Slice 80/155.
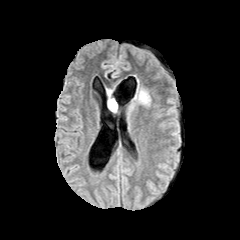
FLAIR MR image.
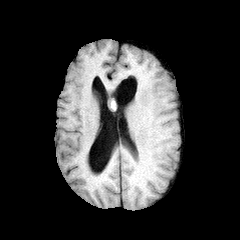
T1-weighted MR.
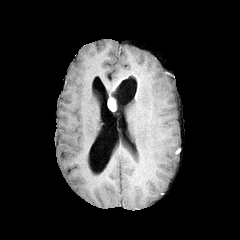
Same slice, post-contrast T1-weighted magnetic resonance.
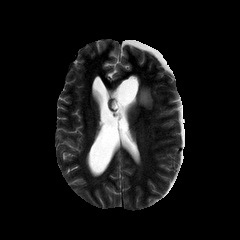
T2-weighted magnetic resonance.
The edema is located at <box>136,80,150,104</box>. The enhancing tumor is bounded by <box>108,97,115,111</box>.